Slice 399 of 654; CT
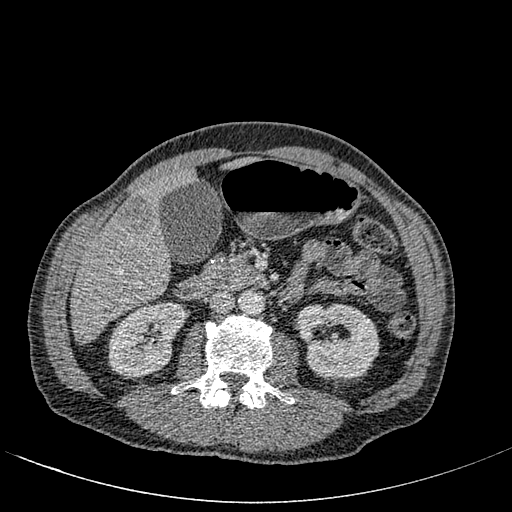 liver_lesion:
  - [118,195,155,233]
kidney:
  - [109,303,186,376]
  - [297,304,378,378]
liver:
  - [223,157,258,169]
  - [71,168,196,344]